FLAIR MRI.
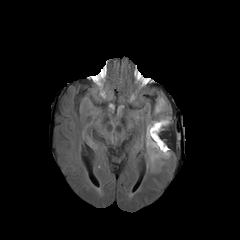
T1-weighted MR.
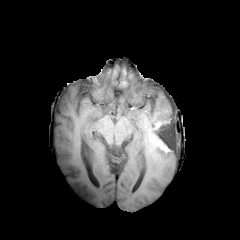
Post-contrast T1-weighted MRI.
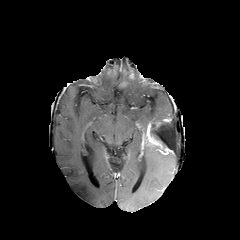
T2-weighted magnetic resonance.
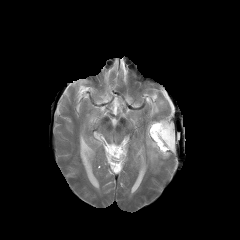
Enhancing tumor = bbox(147, 124, 169, 154).
Non-enhancing tumor core = bbox(150, 122, 173, 153).
Edema = bbox(98, 90, 111, 99); bbox(143, 98, 172, 171).